Brain.
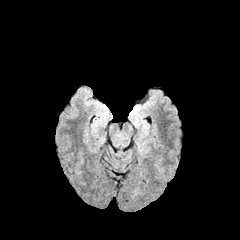
FLAIR MR image.
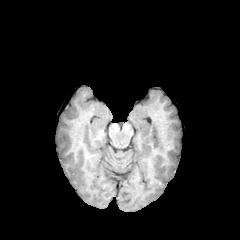
Same slice, T1-weighted MR.
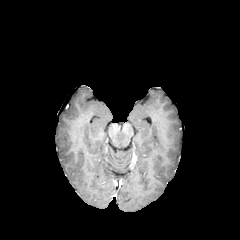
Post-contrast T1-weighted MR image.
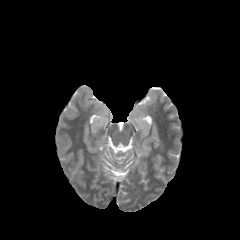
T2-weighted magnetic resonance.
Findings:
* edema: (130,107,147,134), (93,108,107,132)